FLAIR magnetic resonance.
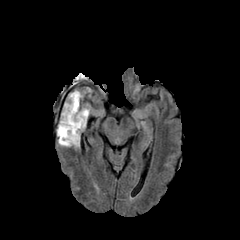
T1-weighted MR image.
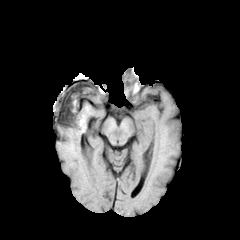
Post-contrast T1-weighted magnetic resonance.
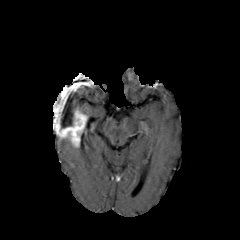
T2-weighted MRI.
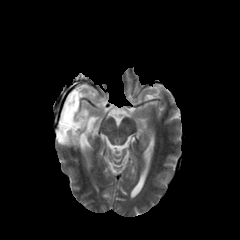
Head. Image size 240x240.
{
  "enhancing_tumor": [
    "[x1=62, y1=82, x2=85, y2=98]"
  ],
  "edema": [
    "[x1=57, y1=108, x2=89, y2=146]",
    "[x1=78, y1=86, x2=91, y2=106]"
  ],
  "non-enhancing_tumor_core": [
    "[x1=60, y1=92, x2=82, y2=131]",
    "[x1=74, y1=76, x2=92, y2=87]"
  ]
}